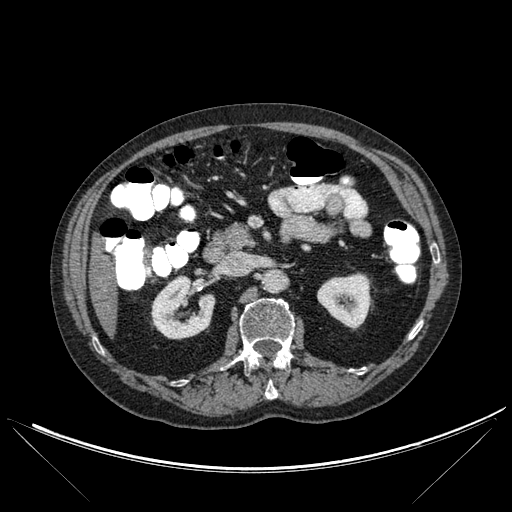 Liver, Computed tomography
liver:
  - (left=89, top=232, right=119, bottom=337)
kidney:
  - (left=152, top=276, right=214, bottom=338)
  - (left=317, top=274, right=369, bottom=327)
bone:
  - (left=234, top=299, right=294, bottom=368)
  - (left=265, top=380, right=277, bottom=398)
  - (left=350, top=367, right=365, bottom=374)
  - (left=409, top=321, right=422, bottom=338)